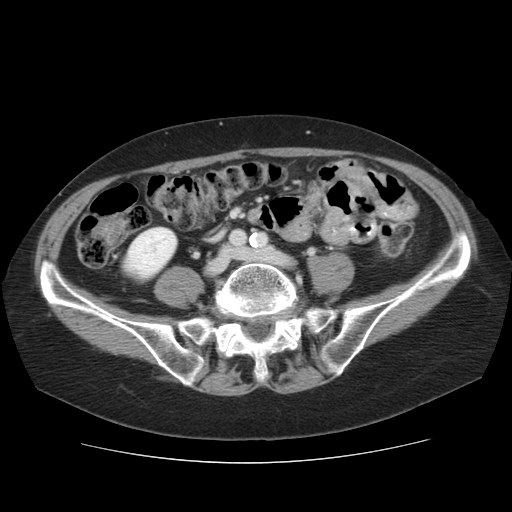

Abdomen, Image size 512x512, CT scan slice
3 bone regions are bounded by [173,260,338,382], [320,230,470,376], [40,260,205,386]. The kidney appears at [125,228,176,276].